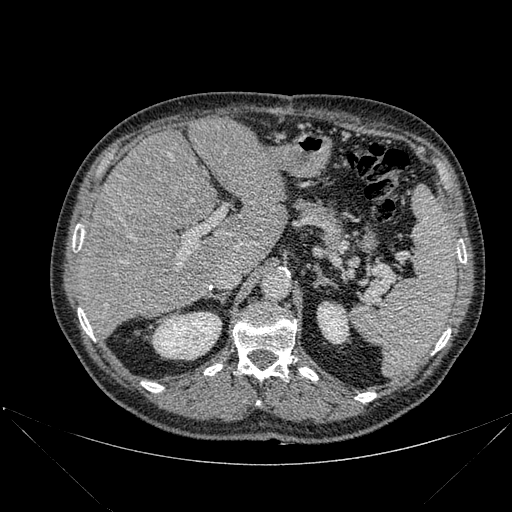 512x512 px. CT scan slice. Abdomen.
Bone at left=204, top=364, right=222, bottom=375; left=141, top=381, right=163, bottom=392; left=432, top=328, right=450, bottom=354; left=78, top=308, right=95, bottom=340; left=72, top=230, right=84, bottom=251; left=457, top=248, right=466, bottom=262; left=299, top=367, right=318, bottom=380; left=355, top=392, right=376, bottom=402; left=233, top=310, right=296, bottom=380.
Kidney at left=317, top=302, right=348, bottom=343; left=153, top=312, right=221, bottom=359.
Liver at left=76, top=117, right=288, bottom=338.